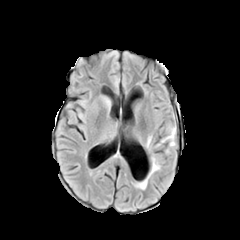
FLAIR magnetic resonance.
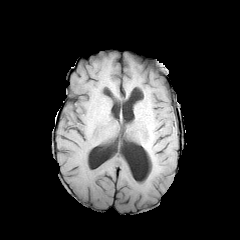
Same slice, T1-weighted magnetic resonance.
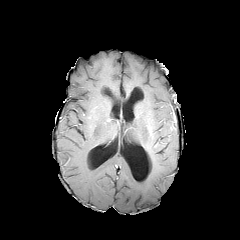
Post-contrast T1-weighted MRI of the same slice.
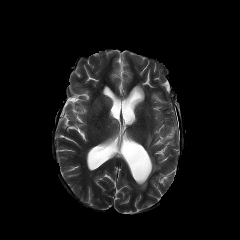
T2-weighted MR.
Edema = box(136, 122, 176, 189).